Head
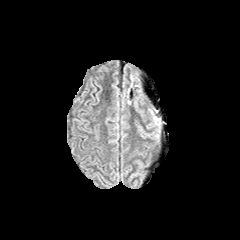
FLAIR MRI.
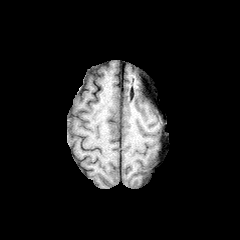
T1-weighted MR of the same slice.
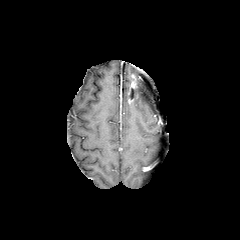
Same slice, post-contrast T1-weighted MR.
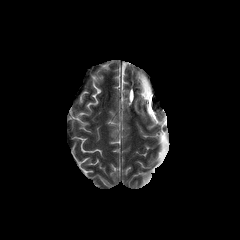
Same slice, T2-weighted MR.
edema: (left=149, top=108, right=159, bottom=126)